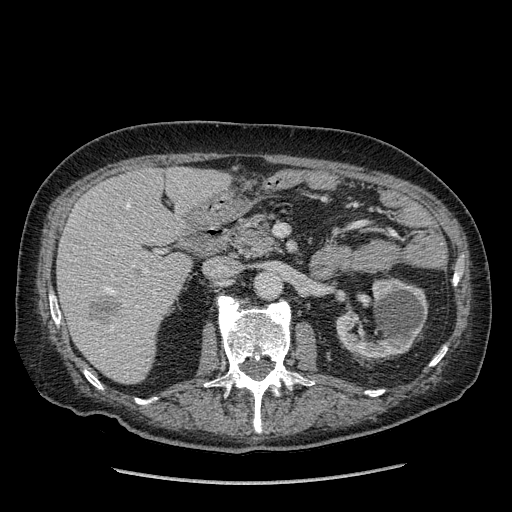
CT scan slice | 512x512

liver:
  - box=[57, 166, 230, 383]
kidney:
  - box=[362, 295, 370, 305]
  - box=[336, 278, 427, 359]
hepatic_lesion:
  - box=[90, 295, 121, 326]